CT slice
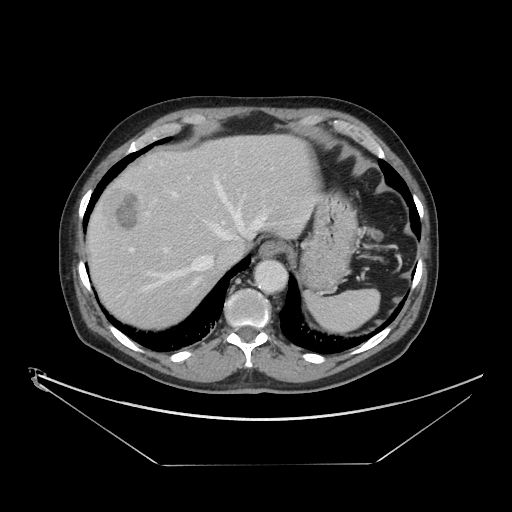
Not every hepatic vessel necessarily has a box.
Liver tumor — <box>102,187,146,234</box>.
Hepatic vessel — <box>147,212,148,215</box>, <box>215,181,264,235</box>, <box>193,277,200,285</box>, <box>142,256,212,290</box>, <box>163,248,167,252</box>, <box>214,226,238,239</box>, <box>172,192,176,195</box>, <box>129,248,132,250</box>, <box>222,221,224,223</box>, <box>187,177,189,178</box>.